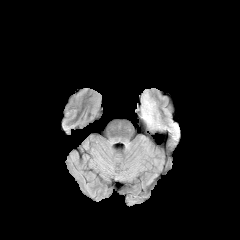
FLAIR MR image.
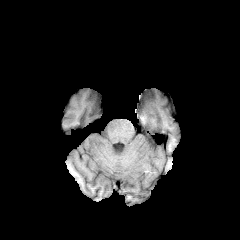
Same slice, T1-weighted MRI.
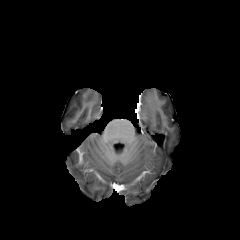
Post-contrast T1-weighted MR image of the same slice.
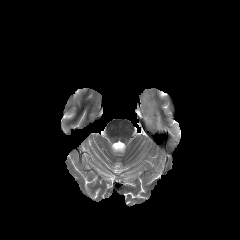
T2-weighted MRI.
240x240
Edema = (x1=140, y1=93, x2=160, y2=128).